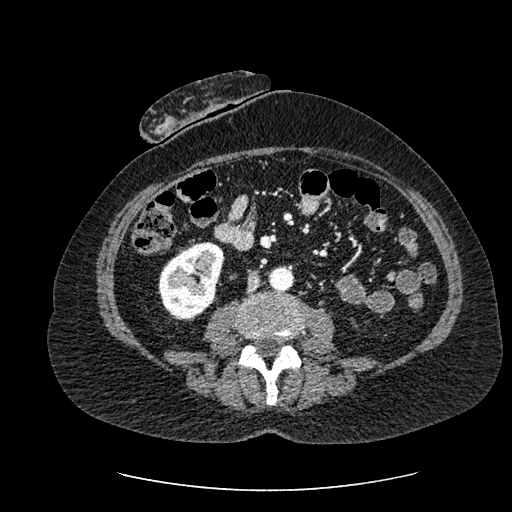 512x512 px, CT scan slice, Abdomen

kidney: 159 242 223 318